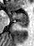
MR
The posterior hippocampus is at box=[17, 21, 28, 27]. The anterior hippocampus is bounded by box=[8, 13, 28, 20].